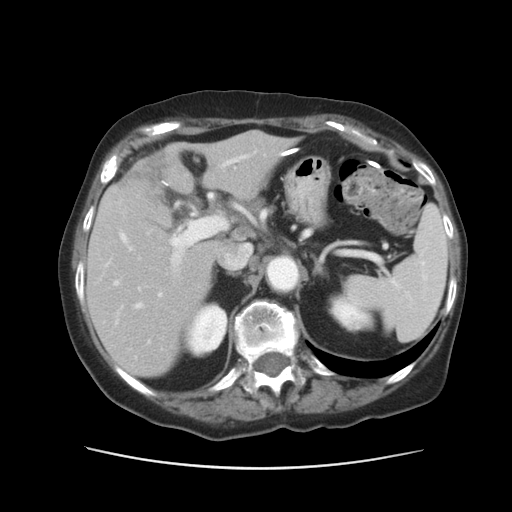
Liver | Computed tomography

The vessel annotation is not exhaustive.
Findings:
* liver tumor: bbox(124, 152, 170, 190)
* hepatic vessel (most prominent 15 of 16): bbox(170, 213, 227, 242); bbox(119, 233, 127, 244); bbox(253, 151, 256, 153); bbox(220, 155, 249, 168); bbox(103, 261, 109, 272); bbox(210, 194, 213, 198); bbox(128, 246, 132, 251); bbox(171, 246, 183, 265); bbox(134, 303, 142, 308); bbox(114, 307, 122, 324); bbox(158, 294, 161, 297); bbox(238, 207, 240, 208); bbox(147, 341, 149, 343); bbox(147, 230, 150, 233); bbox(113, 281, 118, 285)